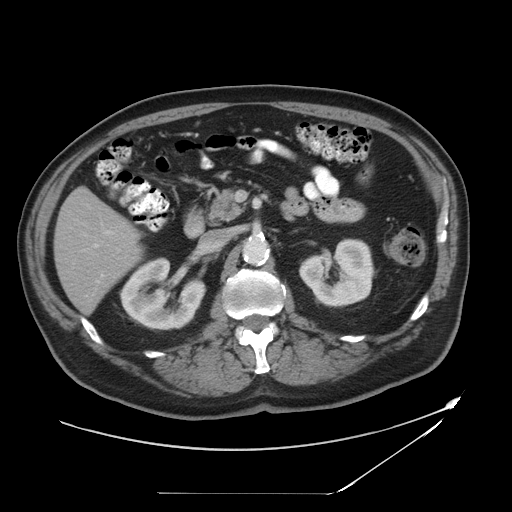

CT
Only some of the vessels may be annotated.
hepatic_vessel:
  - 116, 248, 120, 252
  - 100, 272, 104, 277
  - 123, 245, 125, 246
  - 89, 298, 90, 301
  - 124, 233, 135, 239
  - 94, 289, 96, 292
  - 93, 244, 98, 247
  - 81, 249, 89, 252
  - 101, 220, 126, 234
  - 86, 295, 87, 296
  - 96, 280, 99, 282
  - 127, 228, 128, 231